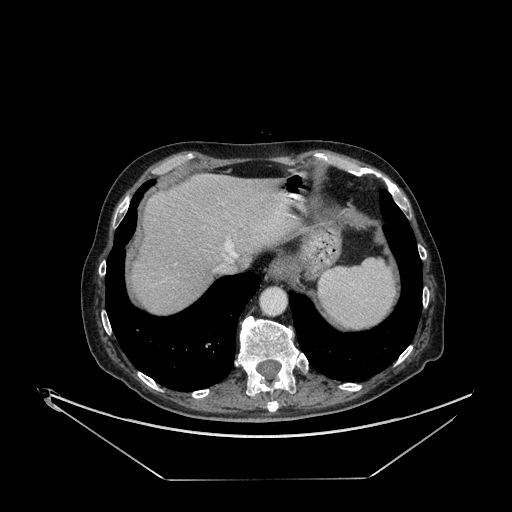

CT slice. Liver at [133,174,297,313].